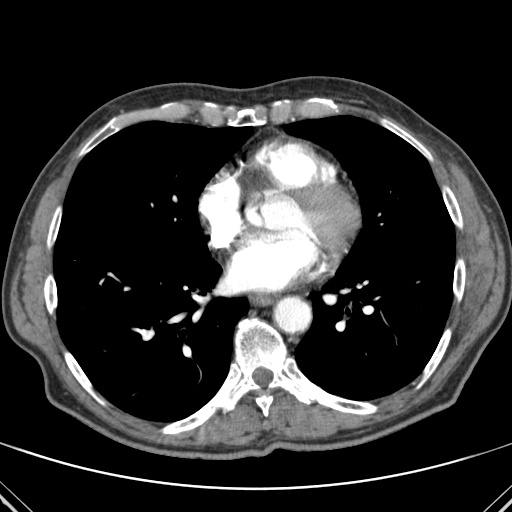
CT slice.
{
  "bone": [
    "bbox(382, 119, 432, 159)",
    "bbox(308, 98, 336, 108)",
    "bbox(47, 207, 60, 246)",
    "bbox(80, 118, 119, 155)",
    "bbox(65, 352, 103, 404)",
    "bbox(44, 275, 56, 313)",
    "bbox(417, 329, 450, 387)",
    "bbox(443, 186, 462, 227)",
    "bbox(453, 259, 465, 300)",
    "bbox(162, 318, 376, 434)",
    "bbox(205, 103, 216, 110)",
    "bbox(228, 109, 266, 126)",
    "bbox(256, 395, 272, 416)"
  ],
  "lung": [
    "bbox(53, 121, 252, 421)",
    "bbox(283, 116, 455, 400)"
  ]
}